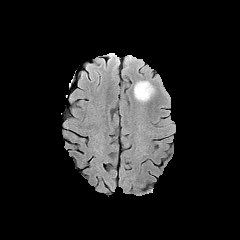
FLAIR MRI.
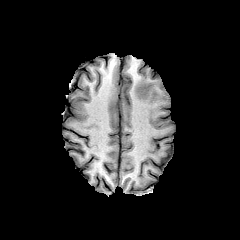
T1-weighted magnetic resonance of the same slice.
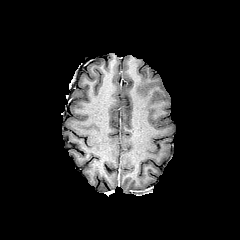
Post-contrast T1-weighted MR.
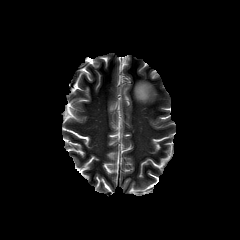
T2-weighted MR of the same slice.
Head, 240x240 px
The edema is located at x1=134, y1=81, x2=154, y2=102.